FLAIR magnetic resonance.
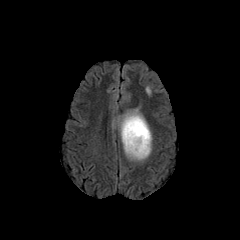
T1-weighted MR image.
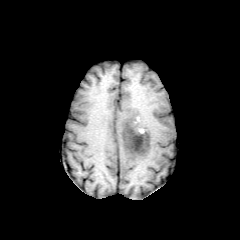
Post-contrast T1-weighted magnetic resonance.
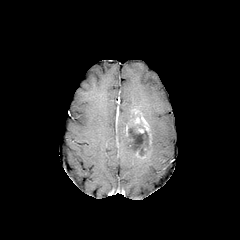
T2-weighted MR image.
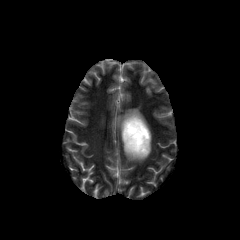
Head; Image size 240x240
Non-enhancing tumor core: 123,126,151,155.
Edema: 112,106,152,162.
Enhancing tumor: 123,110,151,144.